CT | Abdomen | 512x512 px
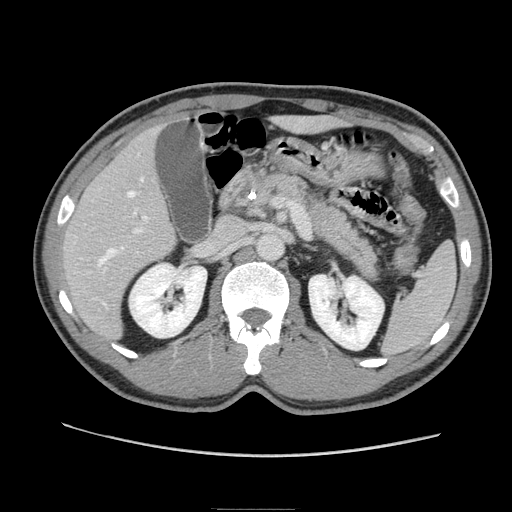
{
  "pancreas": [
    "<box>251,173,381,282</box>"
  ]
}